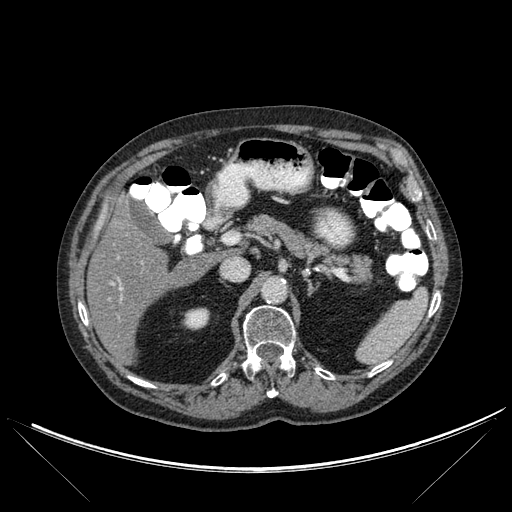
Computed tomography
kidney:
  - [185,309,208,328]
bone:
  - [426,225,435,239]
  - [369,361,391,376]
  - [315,367,333,379]
  - [429,292,440,315]
  - [78,303,87,324]
  - [267,389,277,397]
  - [211,373,225,385]
  - [242,306,295,373]
  - [129,376,154,387]
liver:
  - [87,203,212,365]
  - [216,248,241,262]